CT scan slice; Liver
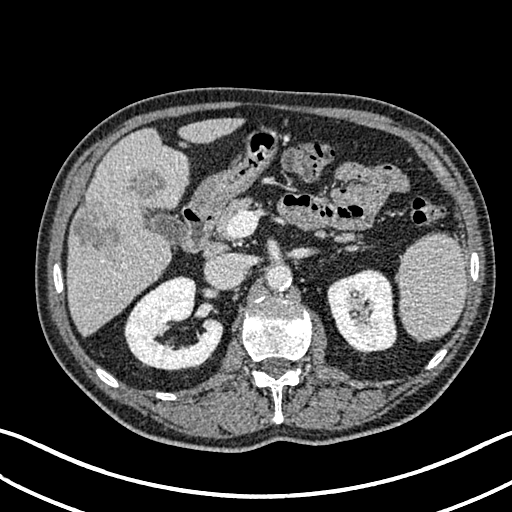
- kidney: [125,277,222,369], [328,271,395,351]
- liver: [68,129,188,334], [179,118,243,142]
- hepatic lesion: [74,202,122,250], [129,171,164,198]